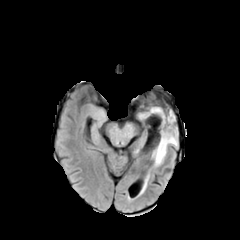
FLAIR MR.
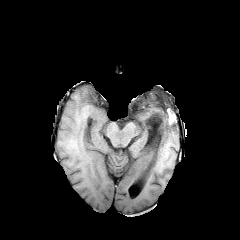
Same slice, T1-weighted MR image.
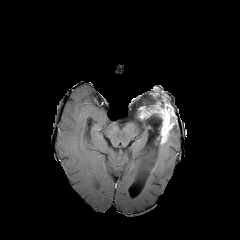
Post-contrast T1-weighted MR.
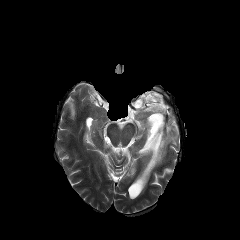
T2-weighted MR of the same slice.
Brain
Segmented structures:
* edema: l=151, t=126, r=178, b=167
* non-enhancing tumor core: l=154, t=113, r=162, b=131; l=155, t=136, r=163, b=149
* enhancing tumor: l=139, t=102, r=175, b=144